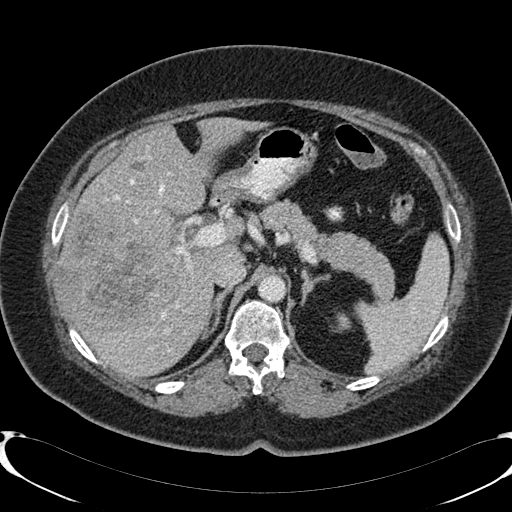
512x512 | CT

Liver lesion = bbox(131, 162, 142, 168); bbox(56, 212, 178, 331).
Liver = bbox(57, 119, 267, 376).